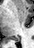

Medial temporal lobe; MRI

The posterior hippocampus is located at bbox=[11, 38, 19, 41].